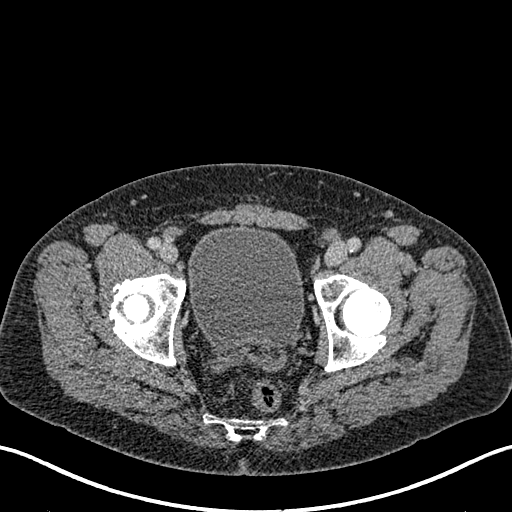 CT. Pelvis. Image size 512x512.

Urinary bladder = (188, 224, 303, 346).